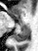
38x51 px. MR image. Medial temporal lobe. Posterior hippocampus — bbox(13, 26, 30, 41).